Field of view 450 mm wide, 2.50 mm slice spacing, CT slice, Image size 512x512

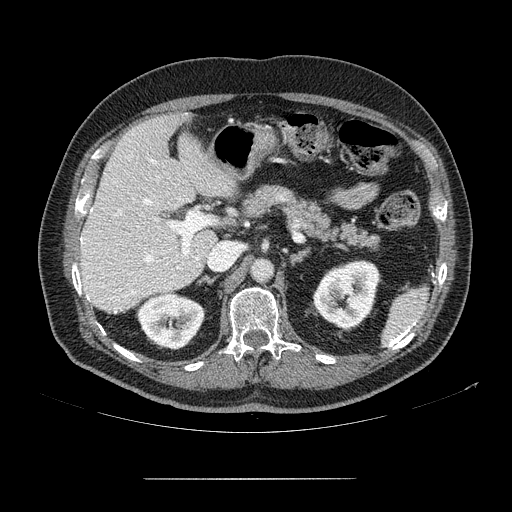
The pancreas lies within box(239, 183, 383, 255).